Slice index 28. Computed tomography. Abdomen.

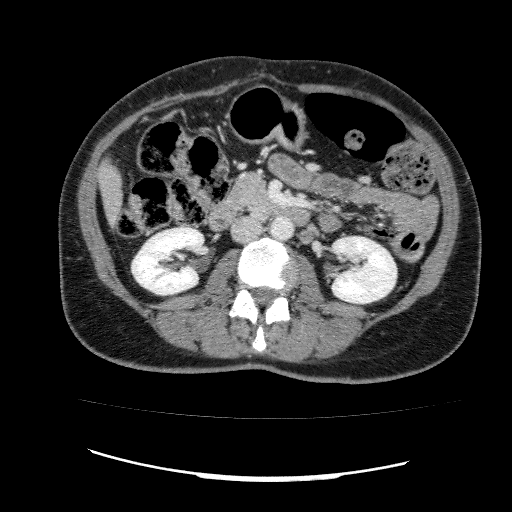

The liver lies within (99,158,121,225). 2 kidney regions are bounded by (332,237,396,303), (132,228,203,294).